Slice 475/751. CT image.

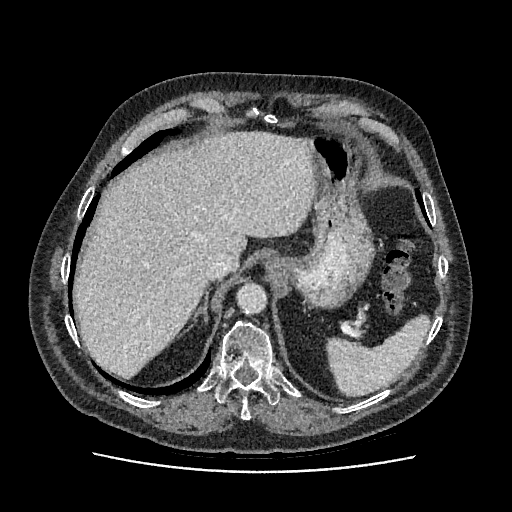 Liver: (x1=75, y1=132, x2=313, y2=378).